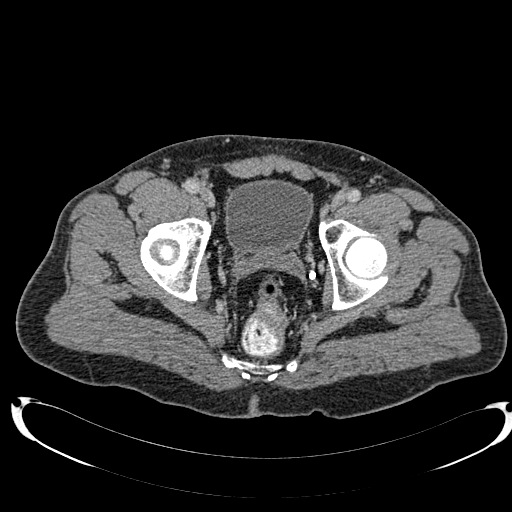
Image size 512x512, CT image

{
  "urinary_bladder": [
    "region(225, 179, 313, 263)"
  ]
}